Pelvis. Image size 320x320.
T2-weighted MR image.
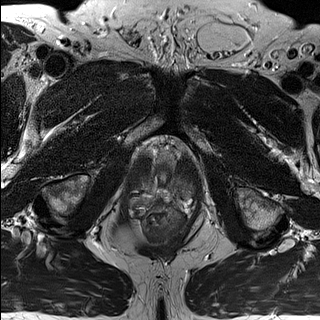
ADC MR image.
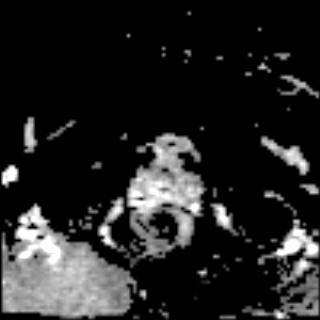
Prostate transition zone: (133, 167, 193, 202).